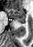
Hippocampus, Magnetic resonance

• anterior hippocampus: <bbox>5, 8, 25, 22</bbox>
• posterior hippocampus: <bbox>21, 23, 24, 23</bbox>